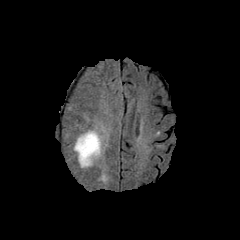
FLAIR MR image.
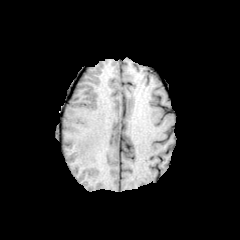
T1-weighted MR image.
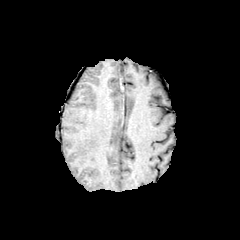
Same slice, post-contrast T1-weighted MR image.
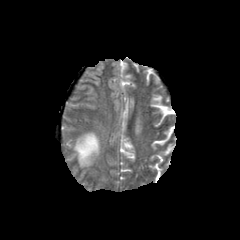
Same slice, T2-weighted MR image.
Image size 240x240 | Head
Edema — <bbox>73, 130, 101, 167</bbox>.